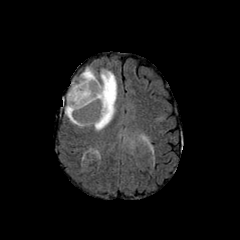
FLAIR MR.
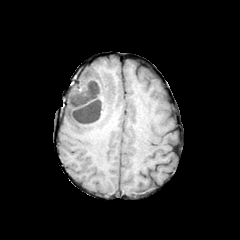
T1-weighted MR.
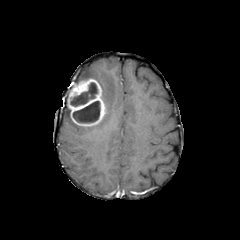
Post-contrast T1-weighted MRI.
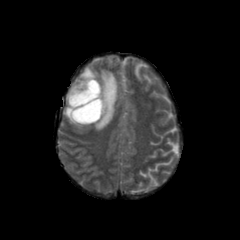
T2-weighted MR image.
Head
The enhancing tumor is located at (x1=68, y1=79, x2=105, y2=125). 2 edema regions are located at (x1=65, y1=106, x2=83, y2=126), (x1=74, y1=67, x2=117, y2=130). 2 non-enhancing tumor core regions appear at (x1=70, y1=82, x2=98, y2=106), (x1=72, y1=101, x2=100, y2=123).